Brain
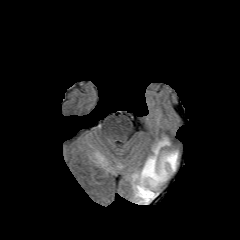
FLAIR MR image.
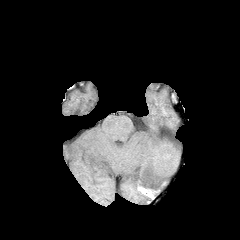
Same slice, T1-weighted MRI.
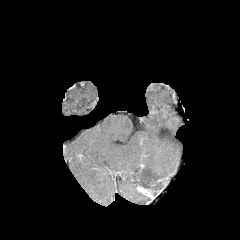
Post-contrast T1-weighted MRI.
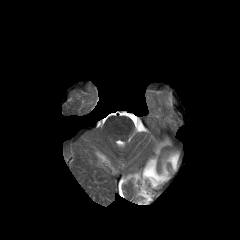
T2-weighted MRI.
edema: 127:140:178:204 | non-enhancing tumor core: 140:186:150:198